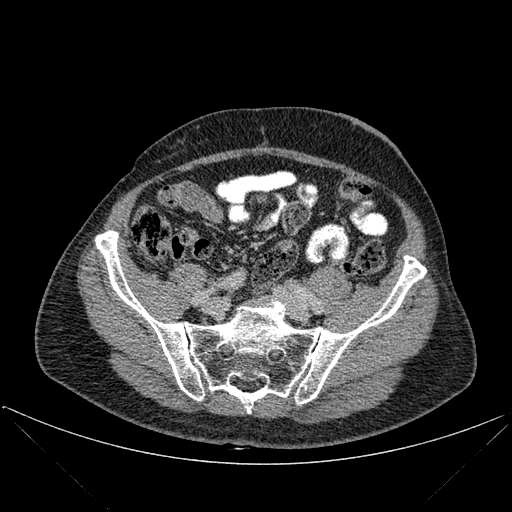

Computed tomography
bone:
  - {"x1": 95, "y1": 230, "x2": 426, "y2": 413}